Abdomen. 512x512. Field of view 339 mm wide, 0.80 mm slice spacing. Slice 474/696. CT scan slice. 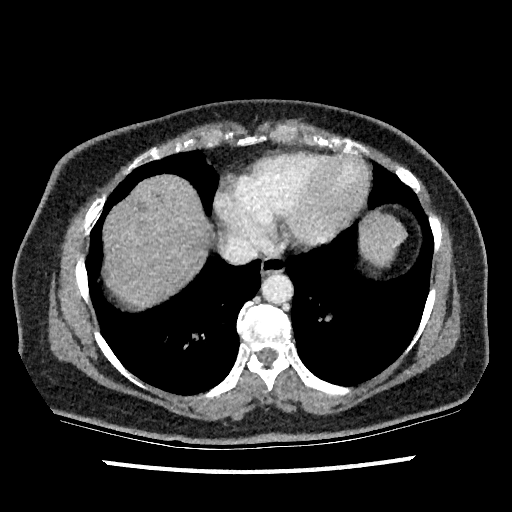

2 hepatic lesion regions are located at x1=154, y1=192, x2=163, y2=203; x1=139, y1=202, x2=147, y2=212. 2 liver regions appear at x1=360, y1=215, x2=406, y2=264; x1=103, y1=175, x2=207, y2=307.